Brain. 240x240.
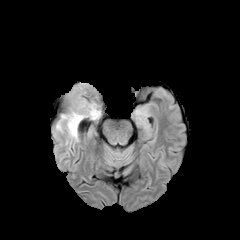
FLAIR MRI.
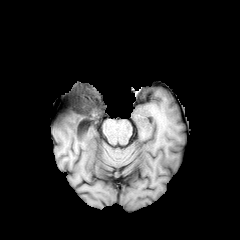
T1-weighted MRI.
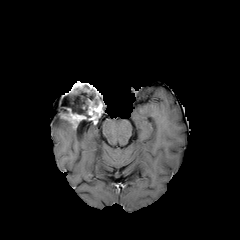
Post-contrast T1-weighted magnetic resonance of the same slice.
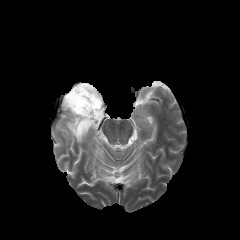
T2-weighted MR image.
{
  "enhancing_tumor": [
    "62 108 86 128",
    "69 83 101 121"
  ],
  "edema": [
    "55 117 91 141"
  ],
  "non-enhancing_tumor_core": [
    "64 92 94 119"
  ]
}